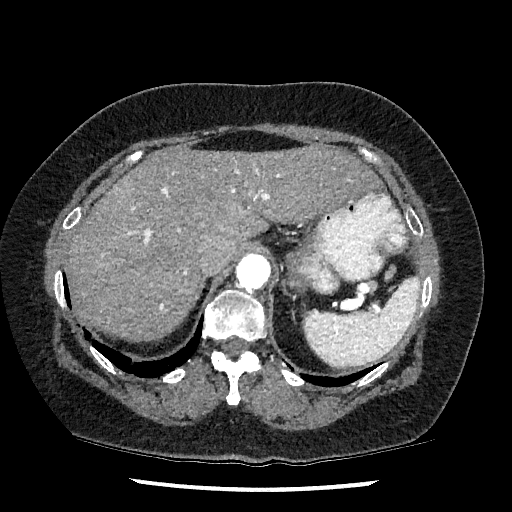

Computed tomography.

<segmentation>
  <liver>68,144,381,340</liver>
</segmentation>